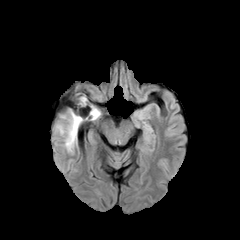
FLAIR MR.
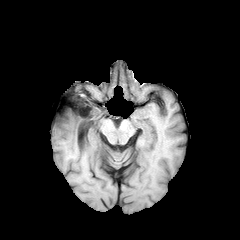
T1-weighted MRI.
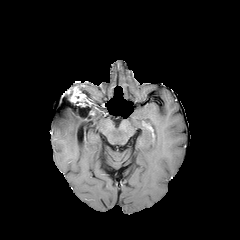
Same slice, post-contrast T1-weighted MRI.
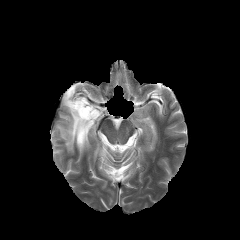
T2-weighted MRI of the same slice.
Image size 240x240
The edema is at 55,109,100,152. The non-enhancing tumor core is bounded by 69,89,94,121. The enhancing tumor is bounded by 75,93,89,106.